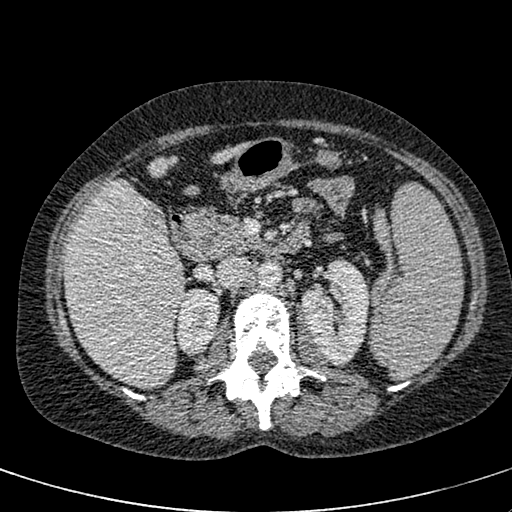

Image size 512x512; CT scan slice; Abdomen
The focal liver lesion is bounded by [140,202,165,231]. 2 kidney regions appear at [177,289,219,349], [302,260,368,364]. 3 liver regions appear at [66,180,183,386], [148,157,169,176], [211,143,249,163].